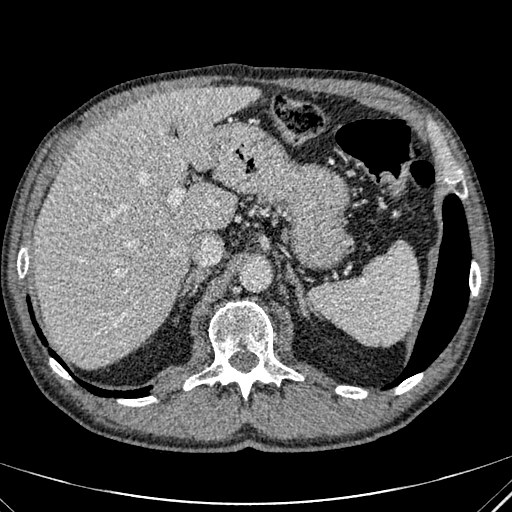 CT image. Liver. {
  "liver": [
    "bbox(35, 86, 259, 366)"
  ]
}